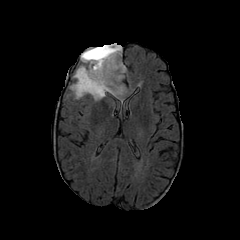
FLAIR MR image.
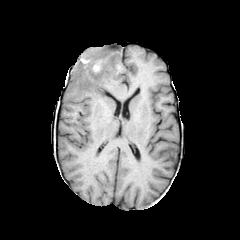
T1-weighted MR.
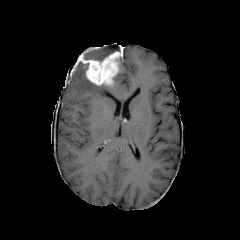
Post-contrast T1-weighted magnetic resonance.
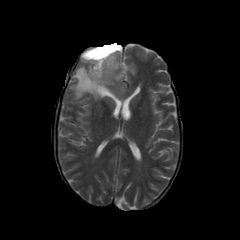
T2-weighted MR image of the same slice.
Brain
edema:
  - region(70, 58, 127, 102)
non-enhancing_tumor_core:
  - region(77, 64, 109, 93)
  - region(85, 44, 119, 60)
enhancing_tumor:
  - region(79, 46, 122, 86)